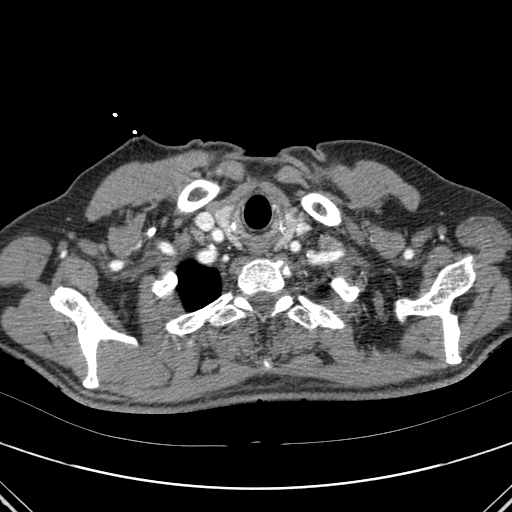 CT scan slice

Segmented structures:
• bone: box=[404, 250, 412, 258]; box=[50, 287, 137, 388]; box=[269, 295, 344, 328]; box=[152, 270, 177, 297]; box=[147, 227, 155, 236]; box=[331, 277, 359, 301]; box=[177, 179, 219, 212]; box=[301, 193, 340, 225]; box=[396, 256, 475, 364]; box=[237, 259, 290, 294]; box=[165, 292, 256, 334]
• lung: box=[177, 260, 220, 310]